Field of view 240 mm wide, 1.00 mm slice spacing.
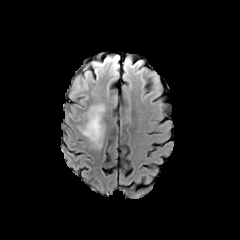
FLAIR magnetic resonance.
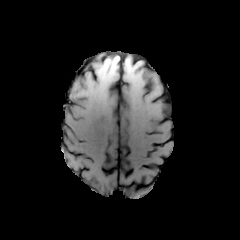
T1-weighted magnetic resonance.
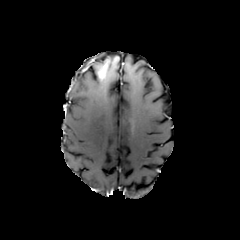
Post-contrast T1-weighted magnetic resonance of the same slice.
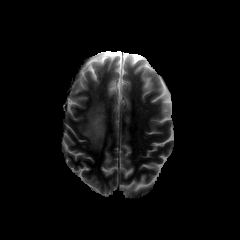
T2-weighted MR image.
{"edema": ["rect(80, 104, 104, 147)", "rect(122, 61, 145, 75)", "rect(78, 70, 91, 90)"], "non-enhancing_tumor_core": ["rect(90, 56, 118, 79)"], "enhancing_tumor": ["rect(112, 58, 117, 69)"]}